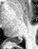

MRI. Medial temporal lobe.

The posterior hippocampus is bounded by box=[11, 39, 22, 43].